CT scan slice. Thorax.
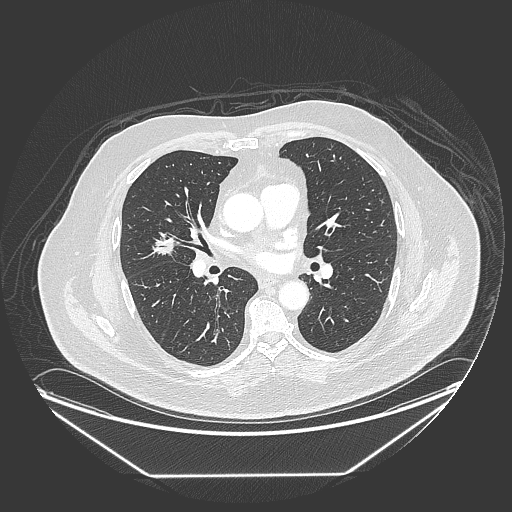

* lung tumor: bbox=[152, 236, 179, 258]